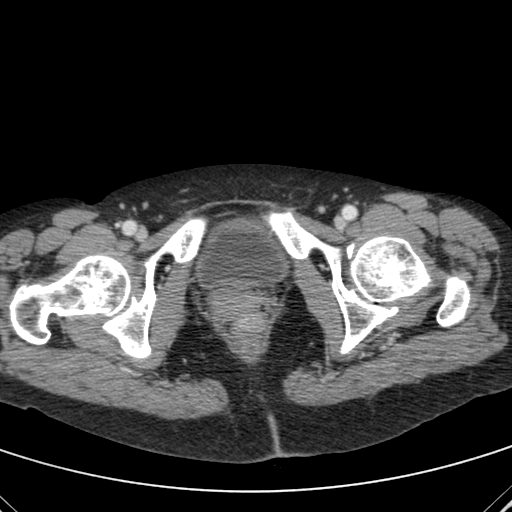
Lower abdomen. Image size 512x512. CT image.
Urinary bladder: bounding box (195, 216, 294, 289).